Liver. Image size 512x512. CT. Slice 28 of 33. Image width 340 mm.
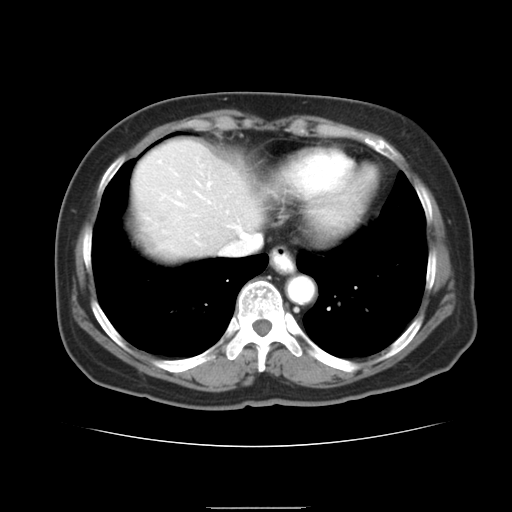

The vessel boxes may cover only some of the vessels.
liver_tumor:
  - rect(138, 199, 167, 249)
hepatic_vessel:
  - rect(196, 182, 199, 185)
  - rect(207, 183, 209, 186)
  - rect(207, 200, 209, 203)
  - rect(237, 226, 239, 228)
  - rect(196, 193, 201, 198)
  - rect(173, 201, 181, 205)
  - rect(177, 191, 179, 194)
  - rect(222, 233, 261, 254)